Slice 76 of 155. Head.
FLAIR magnetic resonance.
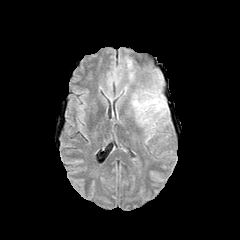
T1-weighted magnetic resonance.
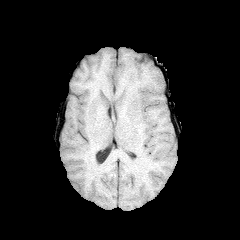
Post-contrast T1-weighted MR.
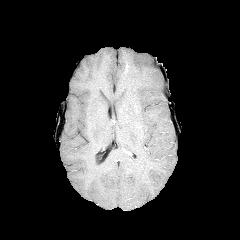
T2-weighted MR image.
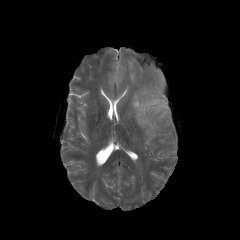
Edema = 132 86 166 130.